FLAIR magnetic resonance.
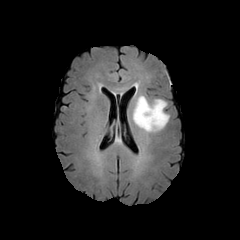
T1-weighted MRI.
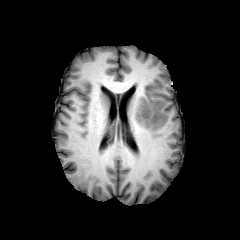
Post-contrast T1-weighted magnetic resonance.
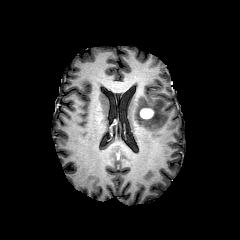
T2-weighted MR image.
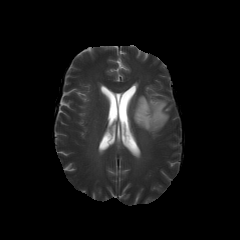
Brain
Enhancing tumor = {"x1": 139, "y1": 107, "x2": 154, "y2": 119}.
Edema = {"x1": 132, "y1": 95, "x2": 169, "y2": 134}.